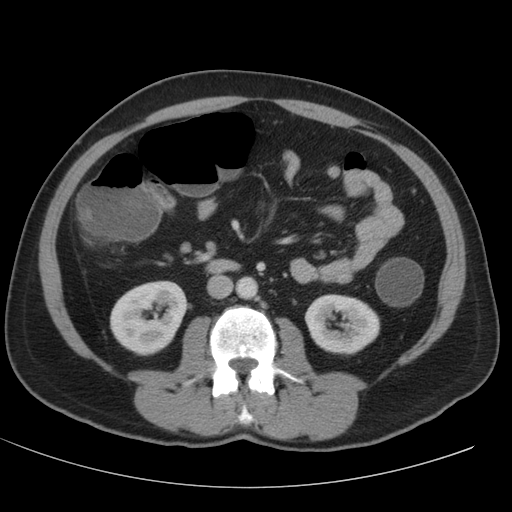
CT image
kidney:
  - (left=110, top=281, right=186, bottom=354)
  - (left=306, top=295, right=379, bottom=353)